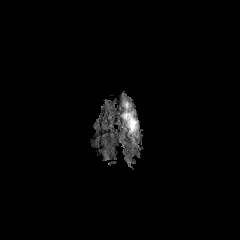
FLAIR MRI.
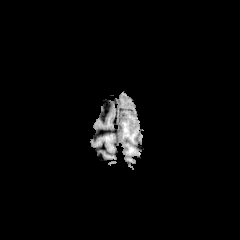
T1-weighted magnetic resonance.
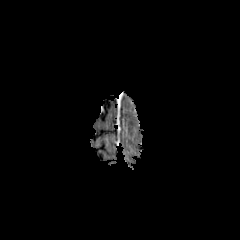
Post-contrast T1-weighted MRI.
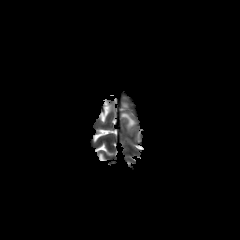
T2-weighted MR image.
Edema: left=123, top=101, right=138, bottom=135.